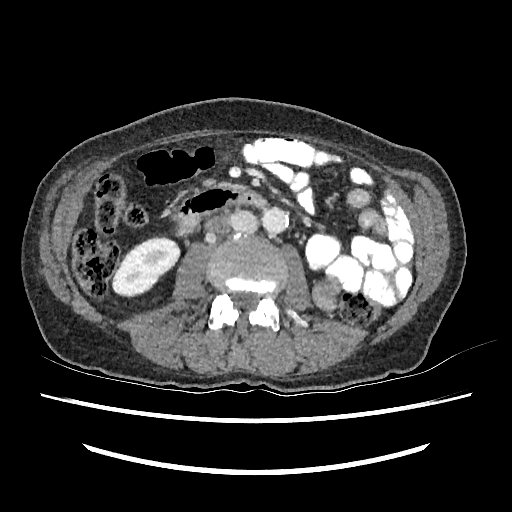
CT scan slice, Abdomen, 512x512 px

Kidney: bbox=[113, 238, 179, 295].